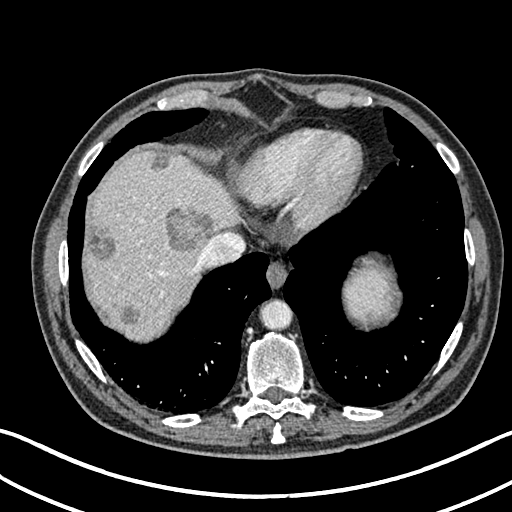

Computed tomography | Image size 512x512

Liver — (84, 151, 238, 339).
Hepatic lesion — (88, 228, 113, 261), (166, 209, 212, 252), (149, 153, 170, 170), (118, 304, 140, 326).